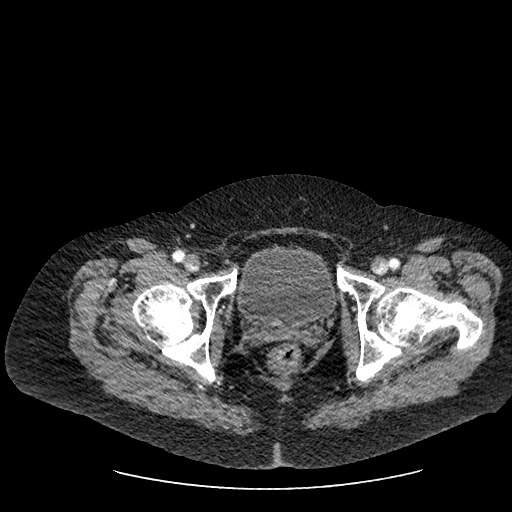 Computed tomography
urinary bladder: region(233, 245, 338, 332)